CT image
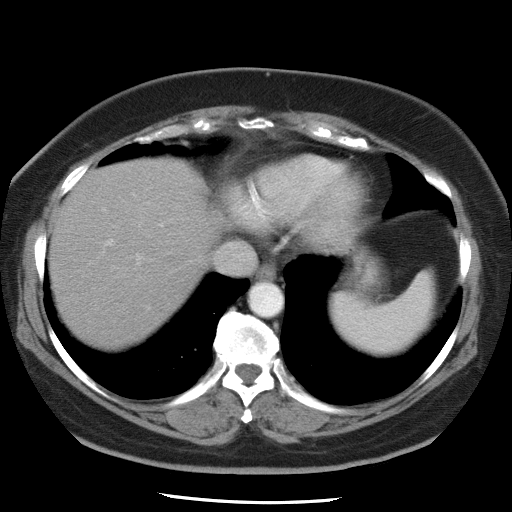 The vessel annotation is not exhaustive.
3 hepatic vessel regions are located at 135:263:138:268, 110:266:127:276, 215:243:253:272.